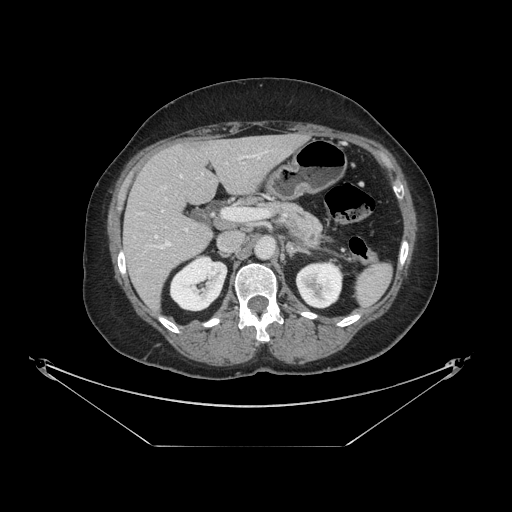 Computed tomography; Abdomen
{
  "pancreatic_tumor": [
    "bbox(303, 230, 317, 242)"
  ],
  "pancreas": [
    "bbox(269, 202, 322, 249)"
  ]
}